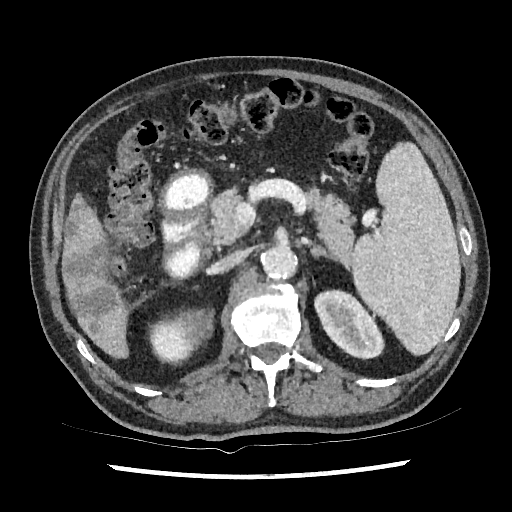
Liver, CT scan slice

liver_lesion:
  - (x1=70, y1=285, x2=116, y2=334)
  - (x1=63, y1=237, x2=106, y2=279)
  - (x1=71, y1=196, x2=83, y2=211)
  - (x1=65, y1=215, x2=79, y2=238)
kidney:
  - (x1=314, y1=290, x2=383, y2=358)
  - (x1=151, y1=318, x2=194, y2=361)
liver:
  - (x1=63, y1=203, x2=109, y2=267)
  - (x1=64, y1=273, x2=128, y2=356)